Image width 240 mm | Head | Image size 240x240
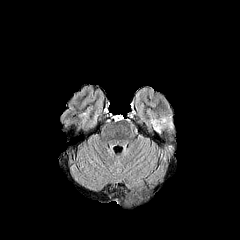
FLAIR MR.
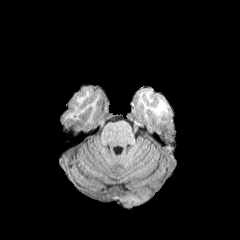
T1-weighted MR image.
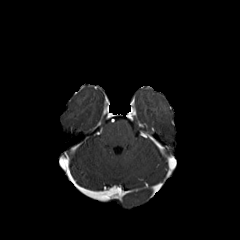
Post-contrast T1-weighted magnetic resonance.
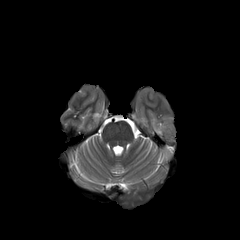
T2-weighted MR of the same slice.
The edema is bounded by x1=150, y1=119, x2=172, y2=133.